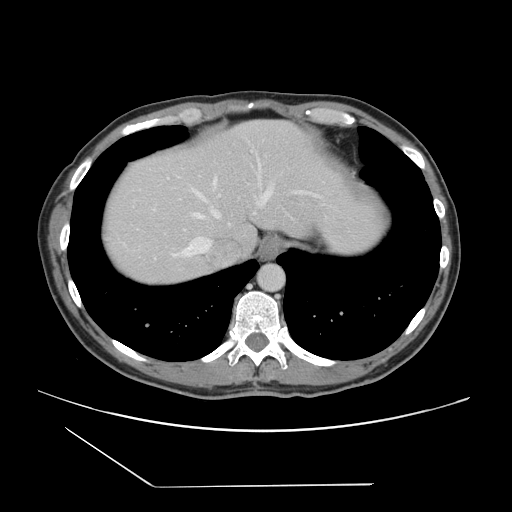

CT image
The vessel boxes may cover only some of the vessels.
Annotated regions:
• hepatic vessel: 210, 206, 219, 217; 297, 190, 317, 195; 176, 255, 181, 256; 210, 241, 211, 243; 191, 188, 203, 198; 257, 161, 260, 185; 228, 223, 230, 225; 251, 150, 253, 151; 213, 178, 215, 184; 257, 190, 271, 204; 202, 250, 206, 252; 192, 238, 207, 246; 191, 213, 201, 217